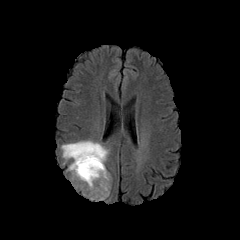
FLAIR MR.
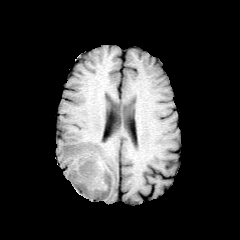
Same slice, T1-weighted MR.
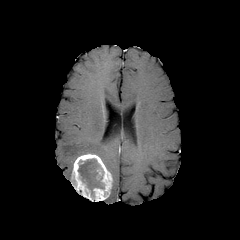
Same slice, post-contrast T1-weighted MRI.
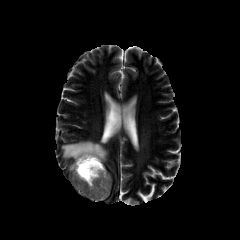
Same slice, T2-weighted magnetic resonance.
Brain
enhancing tumor: (x1=70, y1=154, x2=111, y2=201) | non-enhancing tumor core: (x1=78, y1=158, x2=103, y2=188) | edema: (x1=61, y1=139, x2=108, y2=173)